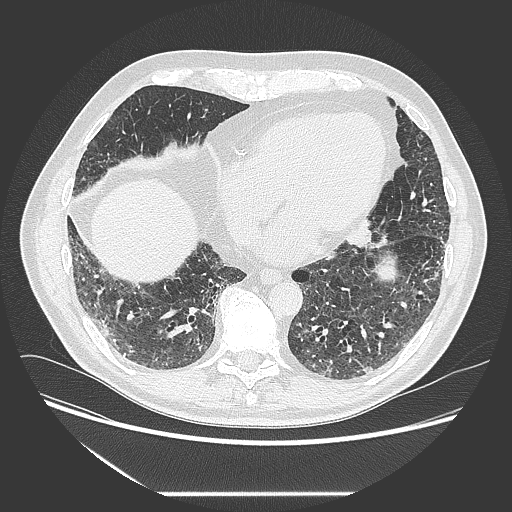
CT

Lung tumor = rect(325, 216, 391, 261).